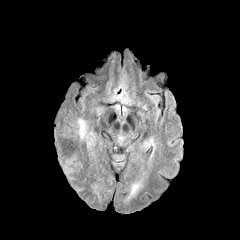
FLAIR MR image.
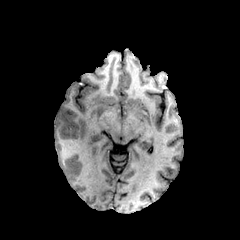
T1-weighted MR image of the same slice.
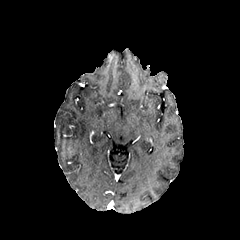
Same slice, post-contrast T1-weighted MRI.
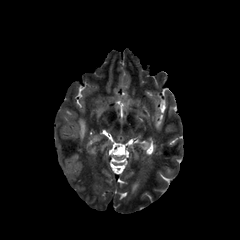
Same slice, T2-weighted MRI.
The edema is bounded by (left=76, top=118, right=87, bottom=140).